Slice 398/811. CT slice. Image size 512x512. 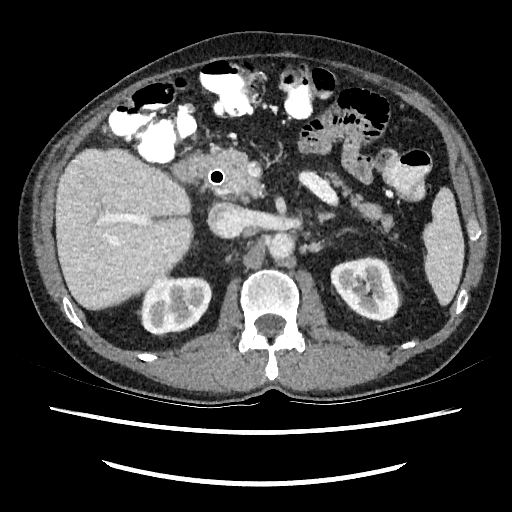

The liver is bounded by l=56, t=148, r=192, b=308. 2 kidney regions are located at l=143, t=277, r=210, b=333; l=331, t=259, r=397, b=319.